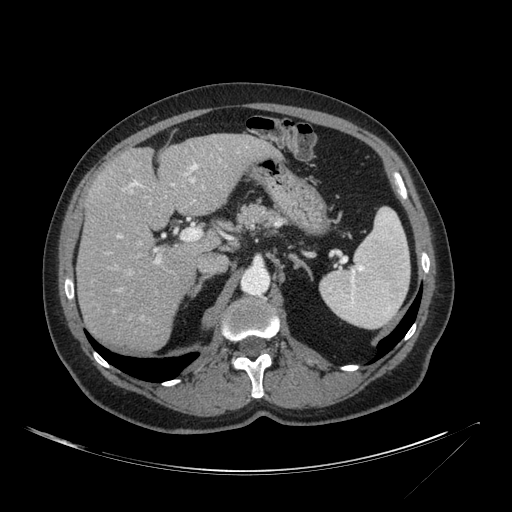 Liver, CT
Liver: [77, 134, 282, 349].